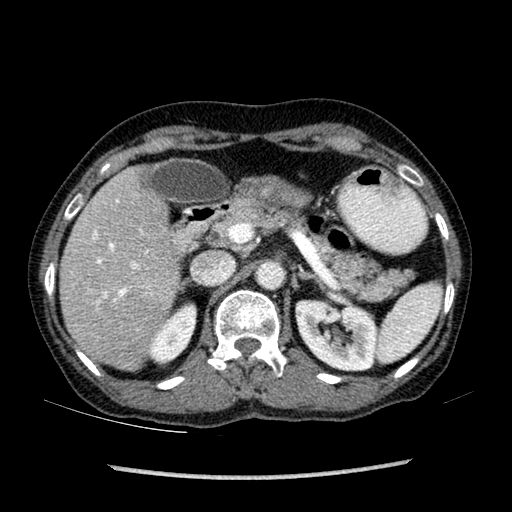

CT
- liver: 60,171,178,368
- kidney: 296,302,375,369; 148,305,195,361